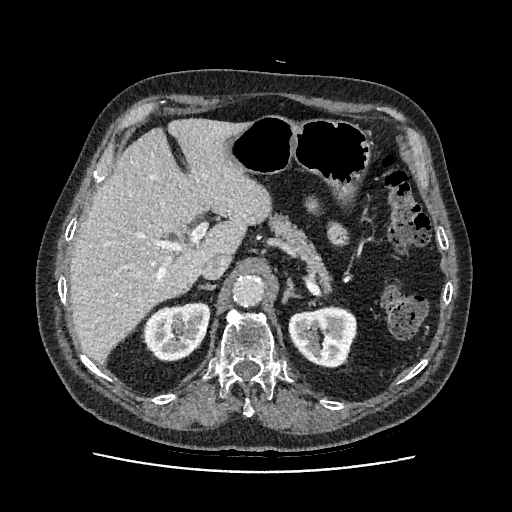

CT scan slice

2 kidney regions are bounded by 289:308:355:366, 145:304:209:359. The liver lies within 69:119:270:364.